Slice 70/155 | Field of view 240x240 mm
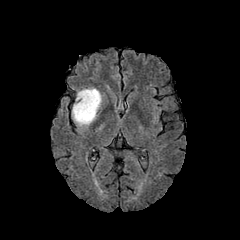
FLAIR magnetic resonance.
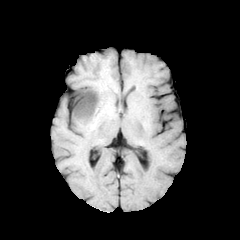
T1-weighted MR image.
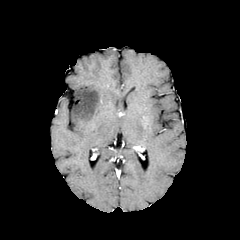
Post-contrast T1-weighted MR of the same slice.
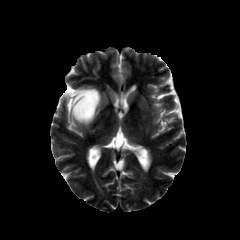
T2-weighted MR.
edema: left=72, top=88, right=101, bottom=125